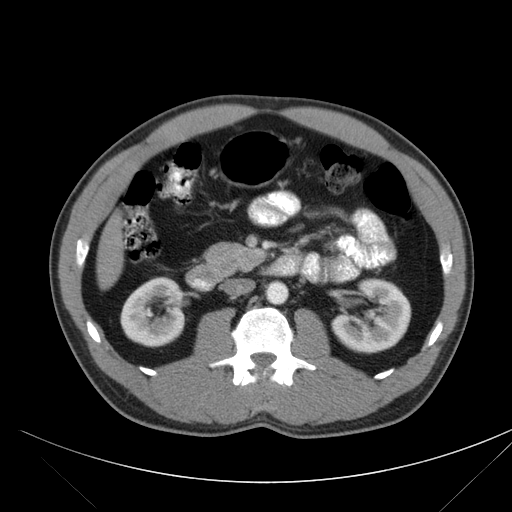 CT scan slice. 512x512.
The pancreas lies within l=203, t=240, r=246, b=271.